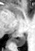 35x51, Magnetic resonance, Hippocampus

<segmentation>
  <posterior_hippocampus>(x1=13, y1=34, x2=25, y2=46)</posterior_hippocampus>
</segmentation>